Abdomen, CT image 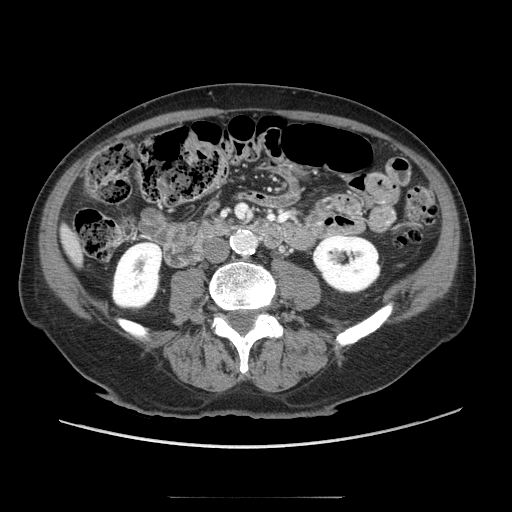
Pancreas at [203, 221, 227, 234].